Computed tomography

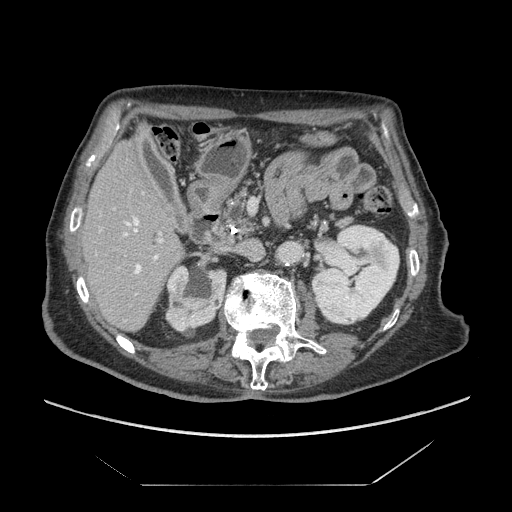 2 pancreas regions are bounded by (219,186,264,243), (301,210,358,237).